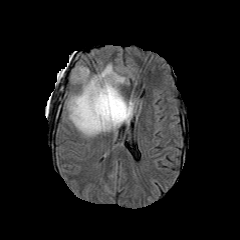
FLAIR magnetic resonance.
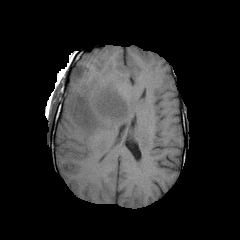
Same slice, T1-weighted magnetic resonance.
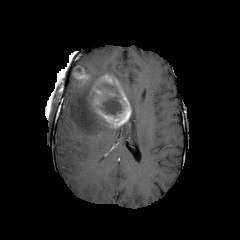
Post-contrast T1-weighted MR image.
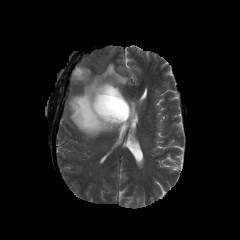
Same slice, T2-weighted MRI.
240x240 px
<segmentation>
  <enhancing_tumor>x1=73 y1=66 x2=89 y2=82, x1=89 y1=74 x2=131 y2=127</enhancing_tumor>
  <non-enhancing_tumor_core>x1=101 y1=97 x2=122 y2=114, x1=98 y1=82 x2=119 y2=94</non-enhancing_tumor_core>
  <edema>x1=126 y1=98 x2=135 y2=125, x1=67 y1=63 x2=128 y2=137</edema>
</segmentation>